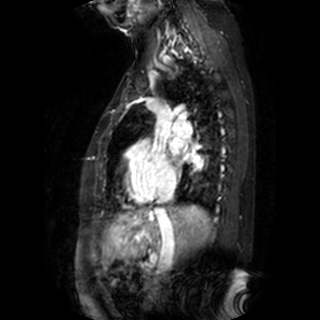
MRI | Image size 320x320
Left atrium: {"x1": 169, "y1": 139, "x2": 182, "y2": 153}, {"x1": 193, "y1": 156, "x2": 201, "y2": 165}.